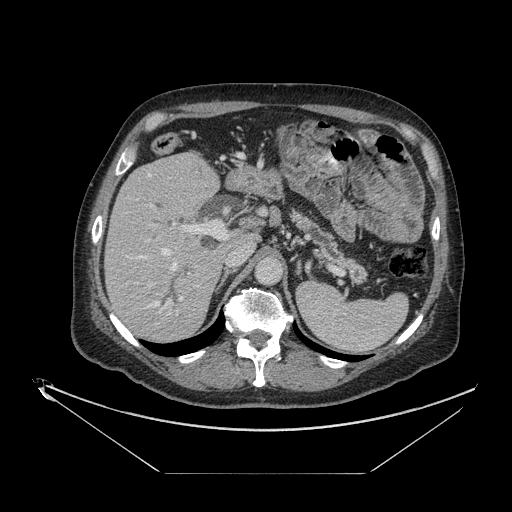 512x512 px; CT slice

Pancreas = 290, 208, 367, 285.